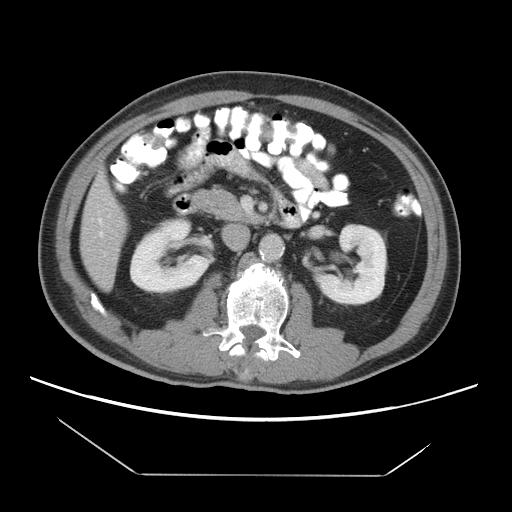
CT scan slice | Image size 512x512

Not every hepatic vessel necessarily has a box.
Hepatic vessel: bounding box rect(107, 202, 112, 206); rect(103, 252, 106, 255); rect(108, 214, 110, 216); rect(99, 231, 102, 236); rect(98, 218, 102, 224).